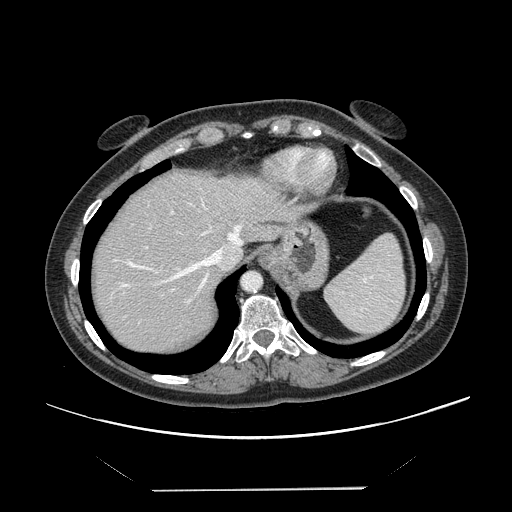 Computed tomography, Abdomen
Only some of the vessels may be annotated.
9 hepatic vessel regions appear at x1=160 y1=222 x2=243 y2=288, x1=120 y1=283 x2=130 y2=287, x1=125 y1=260 x2=160 y2=273, x1=199 y1=188 x2=201 y2=190, x1=171 y1=289 x2=174 y2=290, x1=199 y1=201 x2=205 y2=210, x1=170 y1=211 x2=173 y2=213, x1=201 y1=217 x2=217 y2=235, x1=114 y1=259 x2=116 y2=260.